Slice index 73; Image size 320x320; MR image
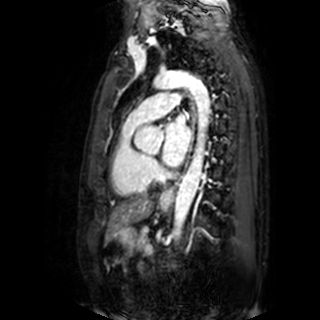
Left atrium = x1=162, y1=114, x2=190, y2=166.